Slice 56 of 155, Brain
FLAIR MR.
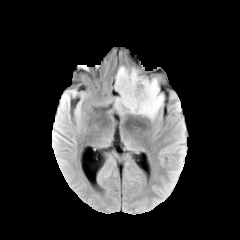
T1-weighted MRI.
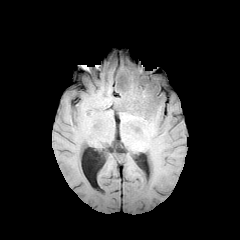
Post-contrast T1-weighted magnetic resonance.
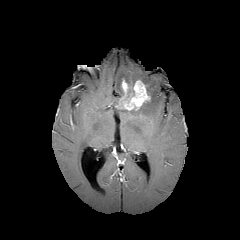
T2-weighted MR image.
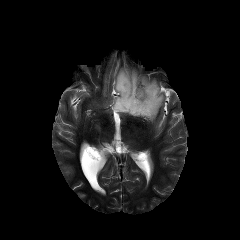
<segmentation>
  <edema>region(115, 67, 137, 79); region(138, 76, 163, 119)</edema>
  <non-enhancing_tumor_core>region(114, 70, 153, 115)</non-enhancing_tumor_core>
  <enhancing_tumor>region(116, 78, 150, 110)</enhancing_tumor>
</segmentation>